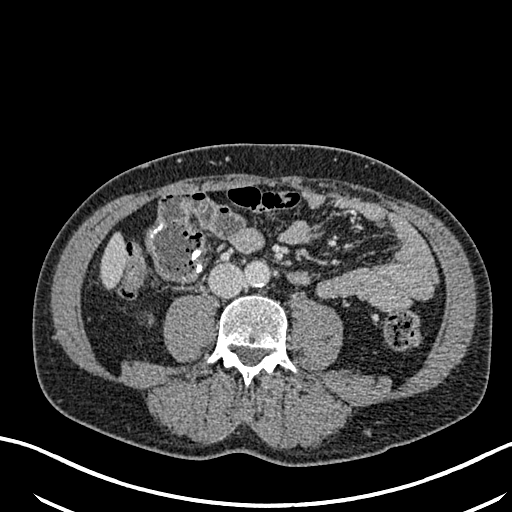
CT scan slice. Abdomen.
liver: 101 234 124 287